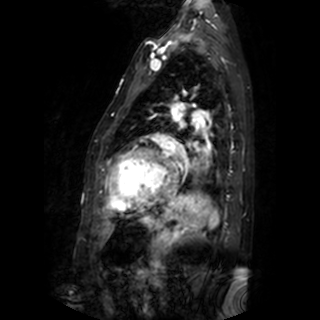
MRI slice | Heart
<segmentation>
  <left_atrium>172 110 181 120</left_atrium>
</segmentation>